Slice 129 of 164 | CT slice

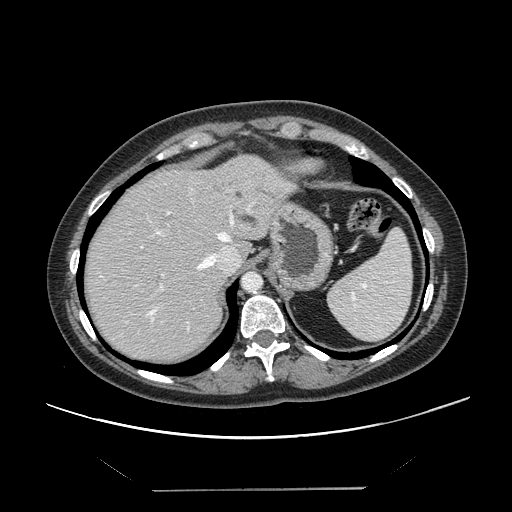

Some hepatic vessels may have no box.
<segmentation>
  <hepatic_vessel>rect(99, 274, 102, 277); rect(141, 246, 142, 247); rect(166, 211, 170, 213); rect(267, 175, 269, 178); rect(246, 199, 255, 213); rect(159, 285, 163, 289); rect(153, 228, 163, 235); rect(197, 231, 240, 273); rect(141, 309, 155, 319); rect(273, 183, 276, 185); rect(228, 205, 243, 229); rect(247, 181, 250, 186)</hepatic_vessel>
</segmentation>